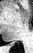

33x53 px, MR
The posterior hippocampus is at (8, 44, 13, 45).